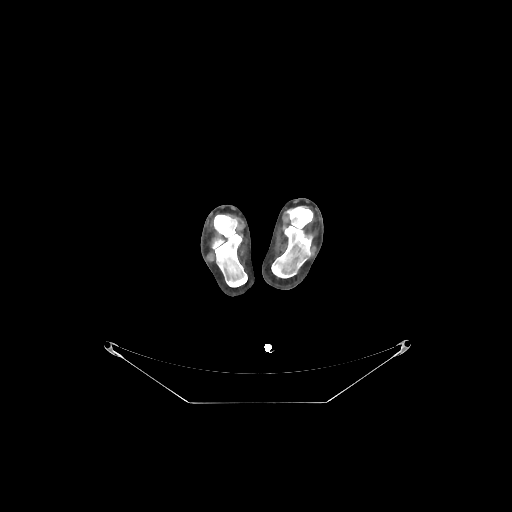 CT scan slice
bone: l=271, t=206, r=313, b=278; l=212, t=215, r=247, b=286